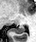 36x42 px | Medial temporal lobe | MR image
Posterior hippocampus — {"x1": 11, "y1": 25, "x2": 24, "y2": 33}.